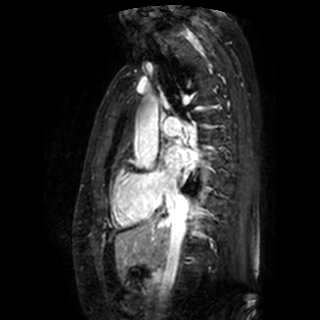
MR, Heart
The left atrium appears at (left=165, top=146, right=196, bottom=177).